FLAIR MR.
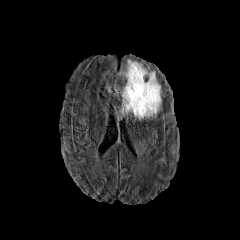
T1-weighted MR image.
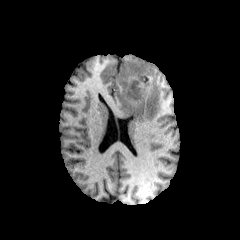
Post-contrast T1-weighted magnetic resonance.
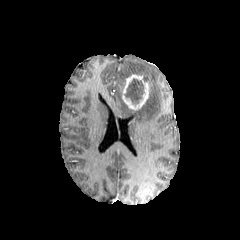
T2-weighted magnetic resonance.
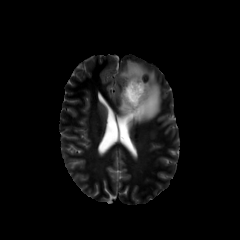
Annotated regions:
* edema: box=[119, 60, 161, 121]
* non-enhancing tumor core: box=[125, 78, 143, 103]
* enhancing tumor: box=[122, 74, 152, 109]